CT scan slice, Slice 348/391, Abdomen
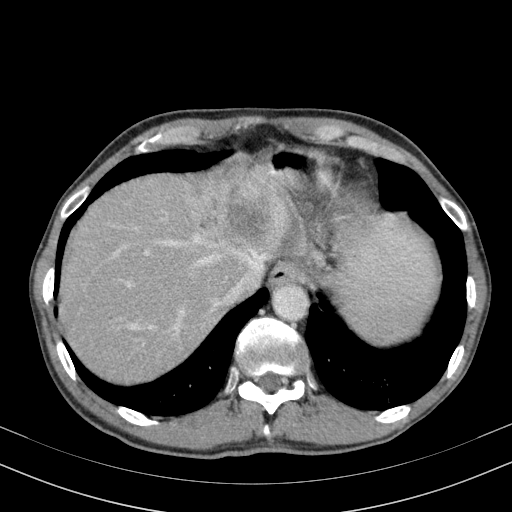
Liver lesion = 226:205:269:239.
Liver = 59:155:301:383.